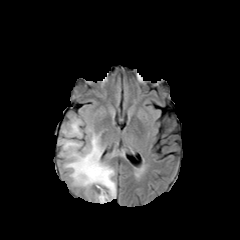
FLAIR MR image.
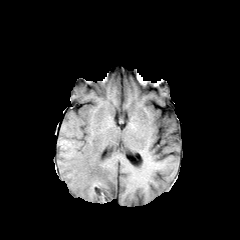
T1-weighted MR.
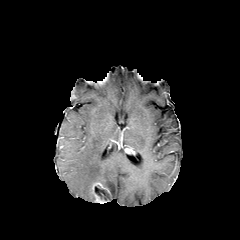
Post-contrast T1-weighted MR of the same slice.
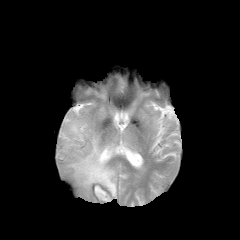
T2-weighted MR image.
Head
{
  "edema": [
    "l=61, t=117, r=116, b=201",
    "l=107, t=150, r=117, b=158"
  ]
}